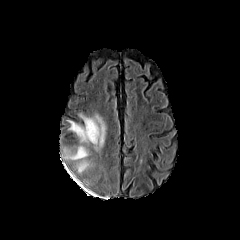
FLAIR magnetic resonance.
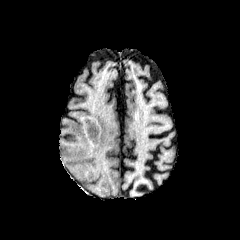
T1-weighted magnetic resonance.
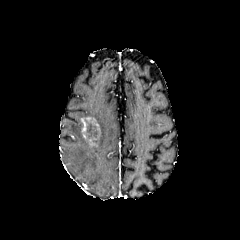
Post-contrast T1-weighted MR image.
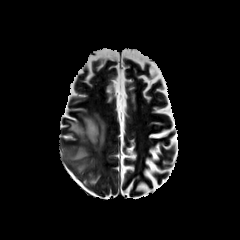
Same slice, T2-weighted MR image.
Image size 240x240.
{"enhancing_tumor": ["left=80, top=116, right=100, bottom=148"], "edema": ["left=64, top=119, right=92, bottom=172", "left=78, top=112, right=106, bottom=151"], "non-enhancing_tumor_core": ["left=87, top=124, right=95, bottom=136"]}